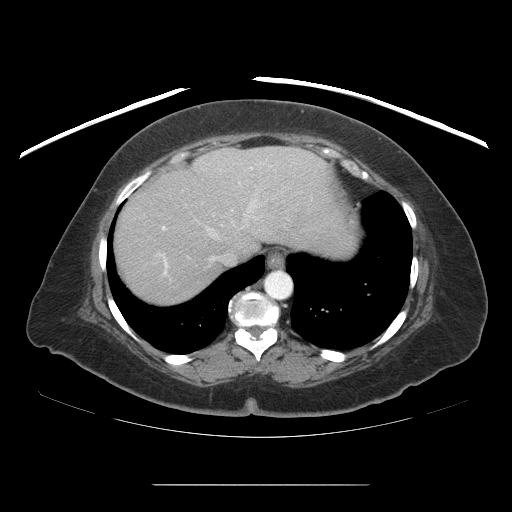
CT scan slice; Liver
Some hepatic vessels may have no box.
{
  "hepatic_vessel": [
    "162 226 166 229",
    "159 253 167 268",
    "208 254 232 263",
    "238 180 240 185",
    "244 188 261 223",
    "205 227 217 236"
  ]
}